Slice 56 of 155
FLAIR MR image.
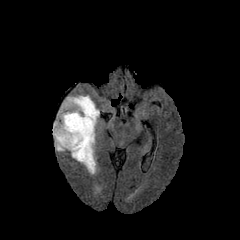
T1-weighted MR.
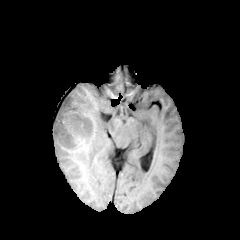
Post-contrast T1-weighted magnetic resonance.
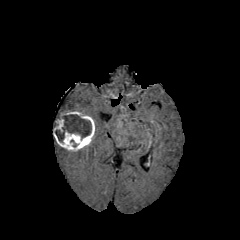
T2-weighted MRI.
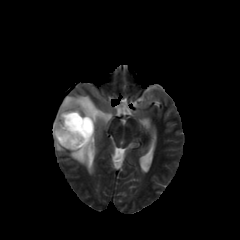
The edema is located at 54, 93, 102, 174. The enhancing tumor is at 53, 108, 94, 150. 2 non-enhancing tumor core regions appear at 61, 97, 81, 111; 55, 114, 91, 142.